CT; Slice index 42 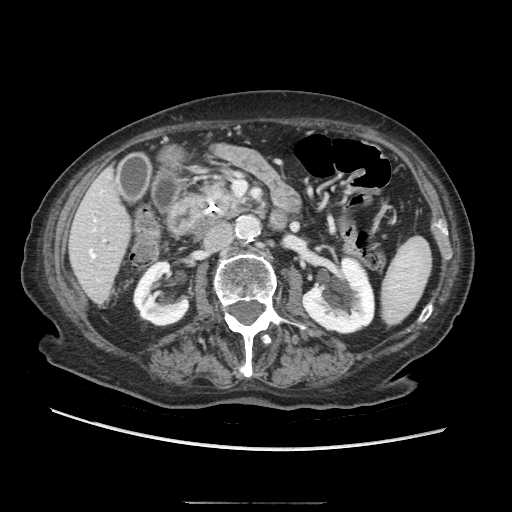 Pancreas at <box>199,180,247,217</box>.